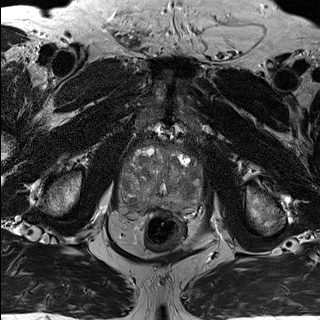
T2-weighted MR.
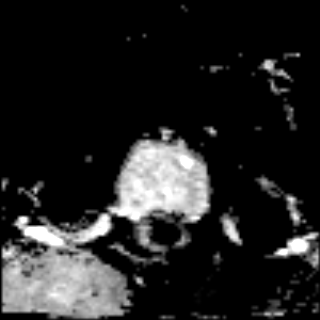
ADC magnetic resonance.
320x320. Prostate.
{
  "prostate_transition_zone": [
    "left=116, top=142, right=201, bottom=217"
  ]
}